512x512. CT image. 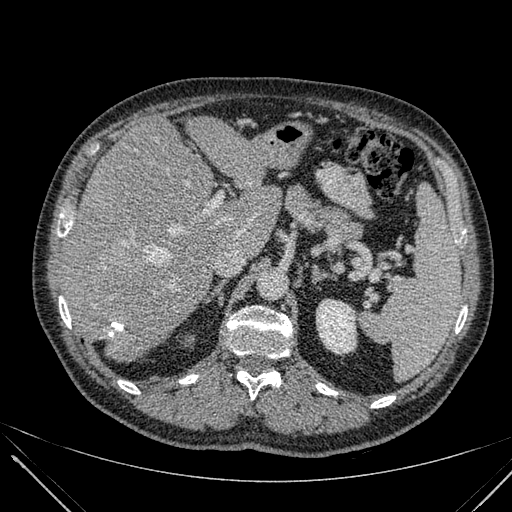 * kidney: 316 300 355 353
* liver: 62 121 282 361, 187 116 271 188